Liver. CT. Slice 60/120. 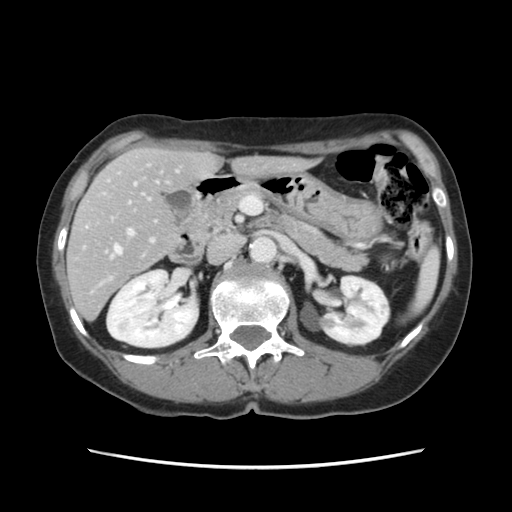 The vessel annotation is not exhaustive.
Annotated regions:
* hepatic vessel: (left=134, top=183, right=136, bottom=185), (left=127, top=229, right=133, bottom=234), (left=150, top=239, right=153, bottom=241), (left=114, top=246, right=120, bottom=254), (left=129, top=202, right=130, bottom=203)